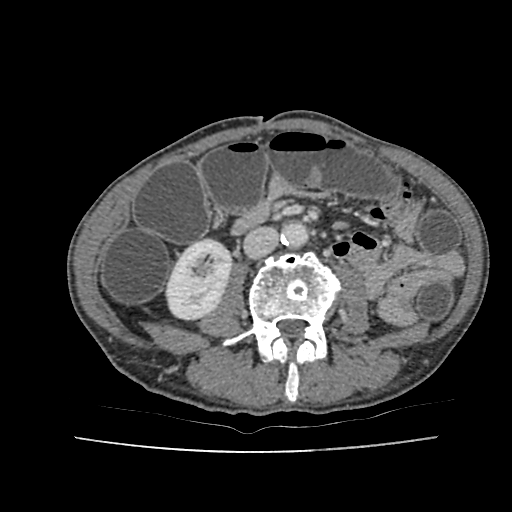 CT slice. Abdomen. Kidney — rect(167, 240, 231, 318).